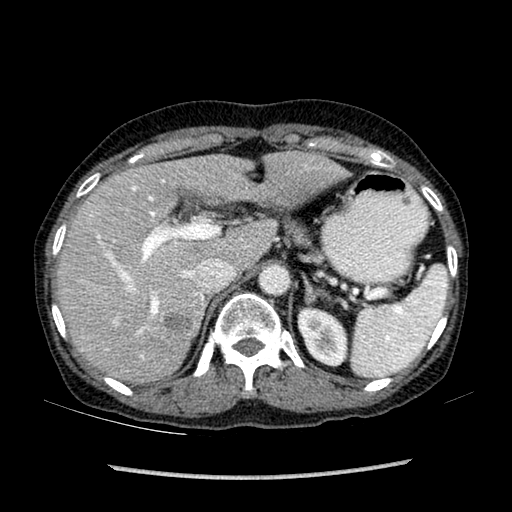
CT scan slice | Abdomen

Segmented structures:
- kidney: {"x1": 299, "y1": 310, "x2": 345, "y2": 364}
- liver: {"x1": 58, "y1": 152, "x2": 340, "y2": 381}
- focal liver lesion: {"x1": 163, "y1": 312, "x2": 193, "y2": 332}